Slice index 471; Computed tomography

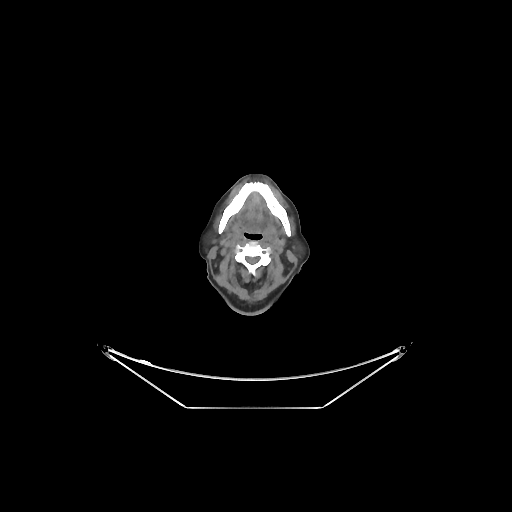
2 bone regions appear at bbox=[218, 182, 290, 236]; bbox=[234, 241, 271, 275].